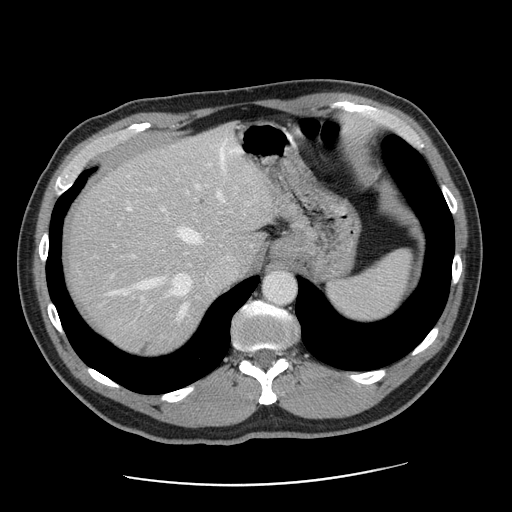

Image size 512x512. Abdomen. Computed tomography. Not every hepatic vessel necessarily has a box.
hepatic_vessel:
  - {"x1": 131, "y1": 255, "x2": 133, "y2": 256}
  - {"x1": 142, "y1": 297, "x2": 143, "y2": 299}
  - {"x1": 162, "y1": 207, "x2": 166, "y2": 211}
  - {"x1": 244, "y1": 245, "x2": 246, "y2": 246}
  - {"x1": 168, "y1": 274, "x2": 190, "y2": 295}
  - {"x1": 220, "y1": 145, "x2": 225, "y2": 168}
  - {"x1": 177, "y1": 305, "x2": 186, "y2": 320}
  - {"x1": 129, "y1": 202, "x2": 131, "y2": 209}
  - {"x1": 108, "y1": 290, "x2": 127, "y2": 294}
  - {"x1": 134, "y1": 280, "x2": 158, "y2": 287}
  - {"x1": 218, "y1": 191, "x2": 224, "y2": 201}
  - {"x1": 196, "y1": 184, "x2": 198, "y2": 186}
  - {"x1": 201, "y1": 243, "x2": 238, "y2": 283}
  - {"x1": 178, "y1": 227, "x2": 199, "y2": 241}
liver_tumor:
  - {"x1": 197, "y1": 196, "x2": 207, "y2": 206}
  - {"x1": 140, "y1": 338, "x2": 154, "y2": 356}